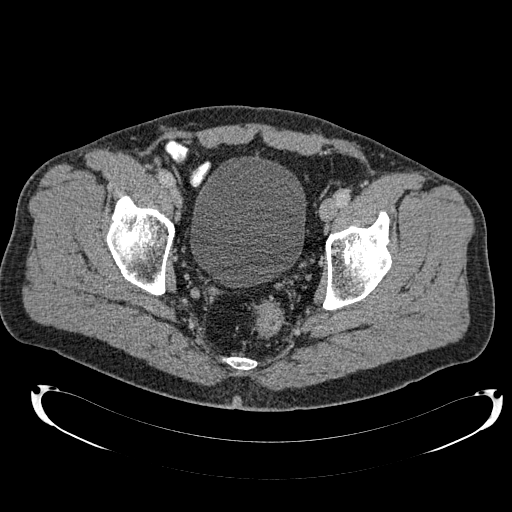

CT. Lower abdomen.
<segmentation>
  <urinary_bladder>(x1=190, y1=156, x2=305, y2=287)</urinary_bladder>
</segmentation>